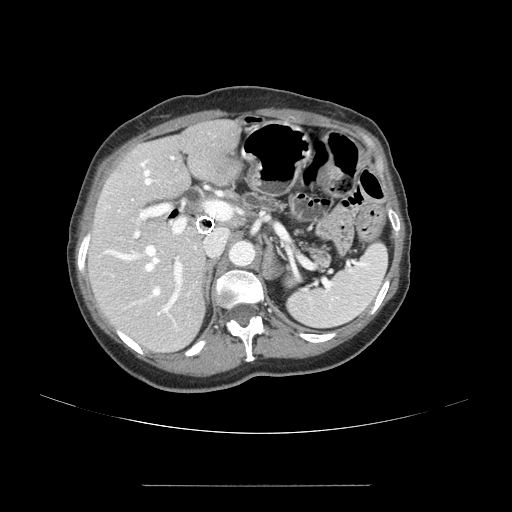

Image size 512x512. CT slice. Abdomen.

pancreas:
  - {"x1": 242, "y1": 194, "x2": 285, "y2": 212}
  - {"x1": 306, "y1": 247, "x2": 329, "y2": 268}